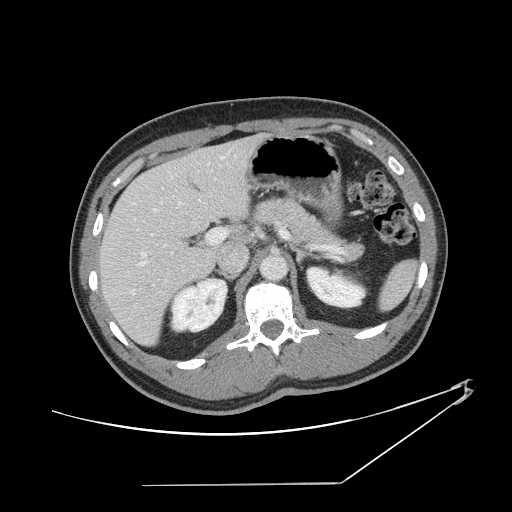

Computed tomography. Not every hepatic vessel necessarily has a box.
hepatic vessel: bbox=[178, 201, 182, 205]; bbox=[154, 208, 156, 210]; bbox=[221, 156, 224, 159]; bbox=[170, 173, 171, 178]; bbox=[164, 280, 165, 281]; bbox=[140, 252, 147, 264]; bbox=[133, 217, 134, 220]; bbox=[206, 163, 209, 165]; bbox=[171, 251, 173, 253]; bbox=[160, 201, 162, 203]; bbox=[131, 290, 134, 293]